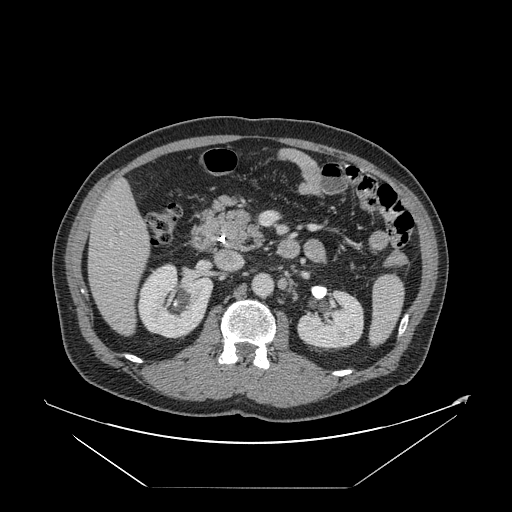 Liver; CT image
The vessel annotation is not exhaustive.
hepatic vessel: (120,233,121,234), (109,242,111,245)